Brain | Image width 240 mm
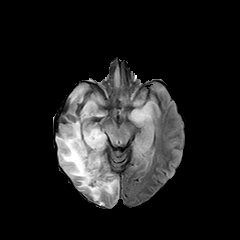
FLAIR MRI.
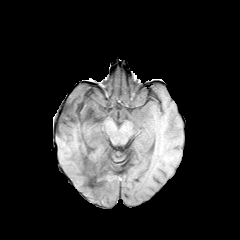
T1-weighted MR image of the same slice.
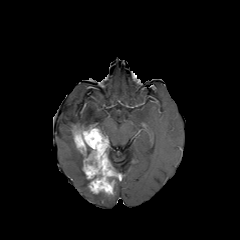
Same slice, post-contrast T1-weighted MR.
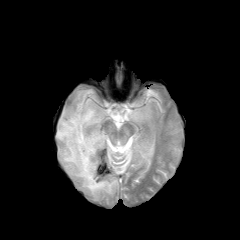
Same slice, T2-weighted MR.
non-enhancing_tumor_core:
  - <box>104,149,119,181</box>
  - <box>72,124,84,138</box>
edema:
  - <box>135,142,149,154</box>
  - <box>129,102,151,123</box>
  - <box>56,90,106,203</box>
enhancing_tumor:
  - <box>73,126,115,193</box>